Head | Image width 240 mm
FLAIR MRI.
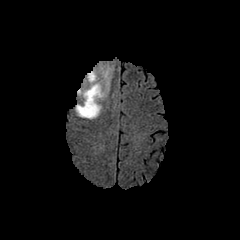
T1-weighted MRI.
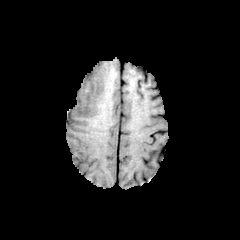
Post-contrast T1-weighted MR.
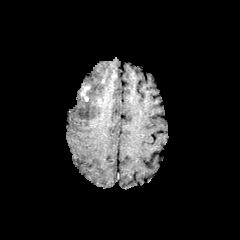
T2-weighted magnetic resonance.
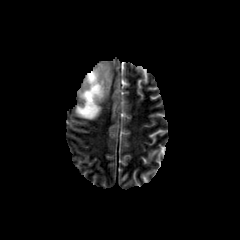
2 edema regions are bounded by (101, 67, 109, 85), (75, 69, 106, 119).